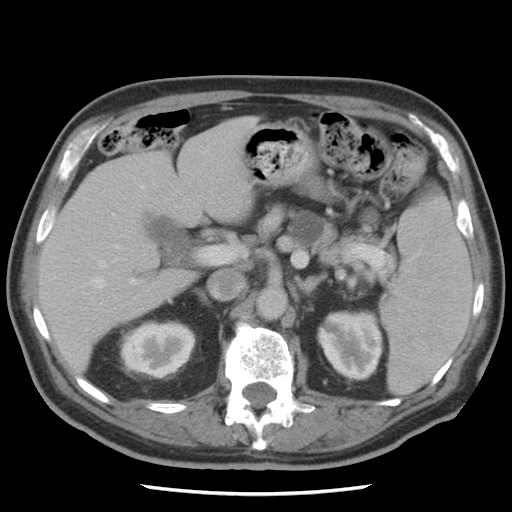
Image size 512x512 | CT slice
The pancreas is bounded by (278, 204, 338, 264). The pancreatic tumor is bounded by (289, 212, 323, 244).